Image width 398 mm; Image size 512x512; CT

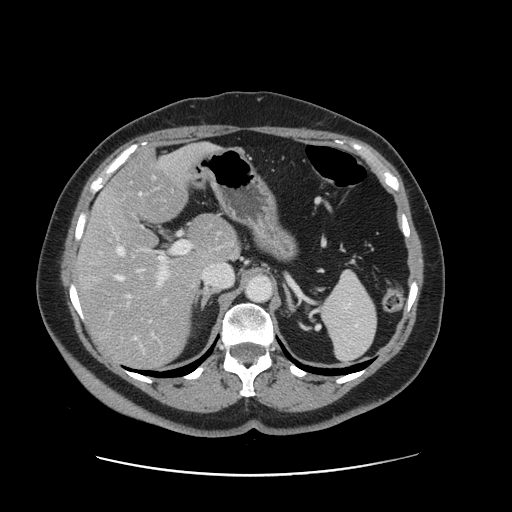
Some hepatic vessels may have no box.
8 hepatic vessel regions are bounded by (127, 295, 130, 298), (116, 275, 123, 280), (133, 337, 137, 339), (137, 269, 143, 271), (162, 273, 163, 275), (118, 247, 124, 254), (144, 248, 147, 250), (158, 257, 162, 259).